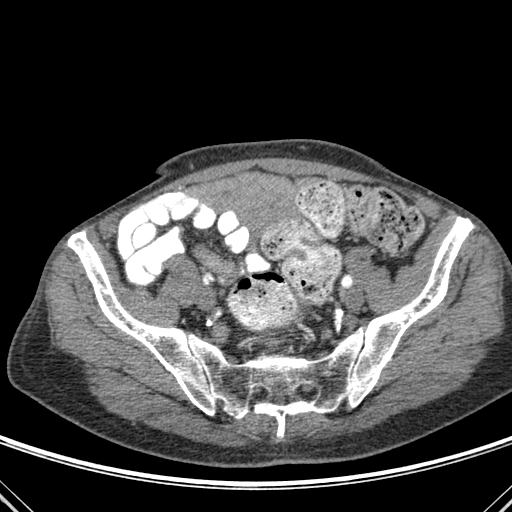 CT slice
The bone is located at box=[67, 216, 474, 437].